CT image. Slice index 80.
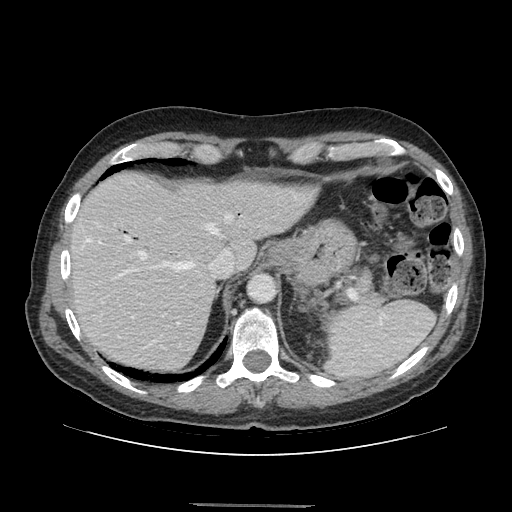 <segmentation>
  <pancreas>(356, 271, 371, 292)</pancreas>
</segmentation>